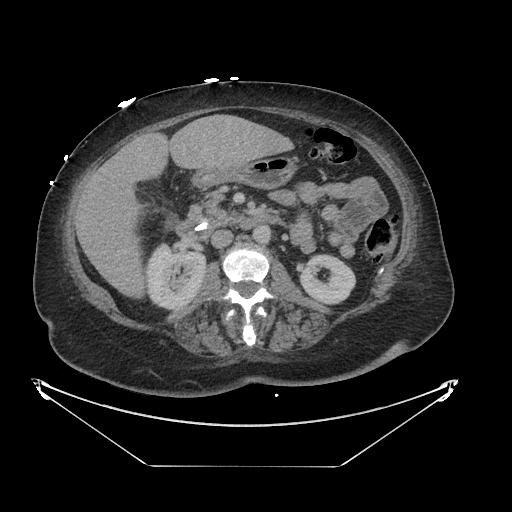
CT slice

• pancreas: [204, 196, 241, 226]